CT slice | Image width 409 mm | Slice index 174

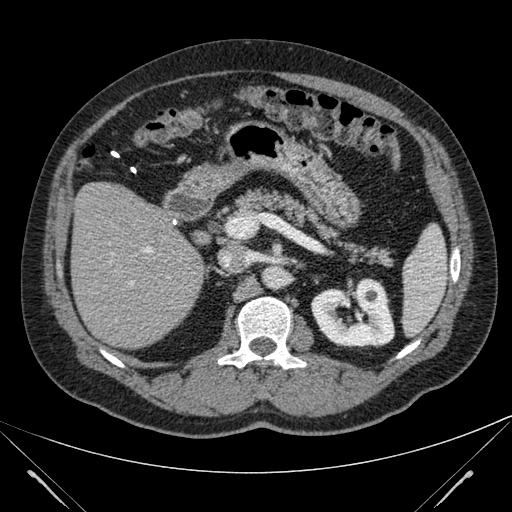

The kidney is bounded by l=312, t=279, r=393, b=345. The liver is bounded by l=71, t=182, r=203, b=347.